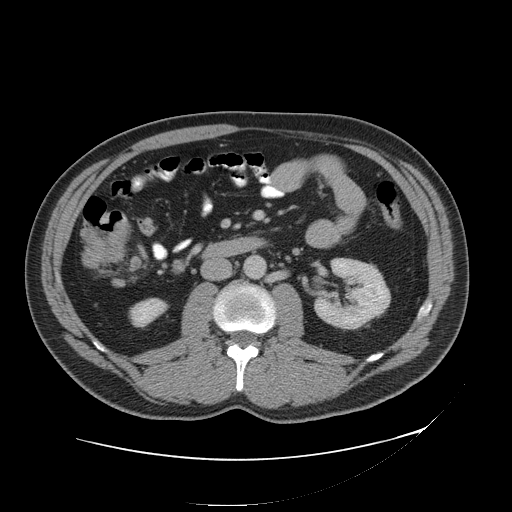
CT image. 512x512.

2 colon tumor regions are bounded by (x1=81, y1=220, x2=128, y2=267), (x1=100, y1=214, x2=108, y2=224).